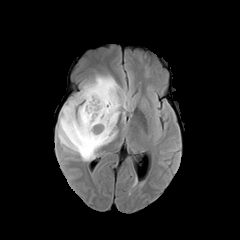
FLAIR MR.
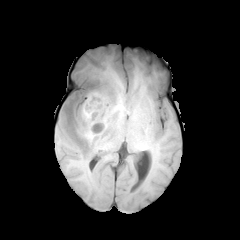
T1-weighted magnetic resonance.
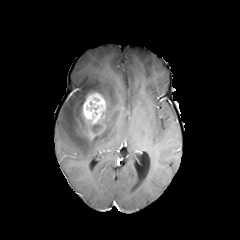
Post-contrast T1-weighted magnetic resonance of the same slice.
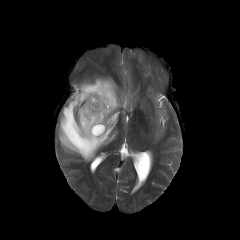
T2-weighted MR.
<segmentation>
  <edema>55:75:132:161</edema>
  <non-enhancing_tumor_core>89:119:104:135</non-enhancing_tumor_core>
  <enhancing_tumor>83:93:105:123</enhancing_tumor>
</segmentation>